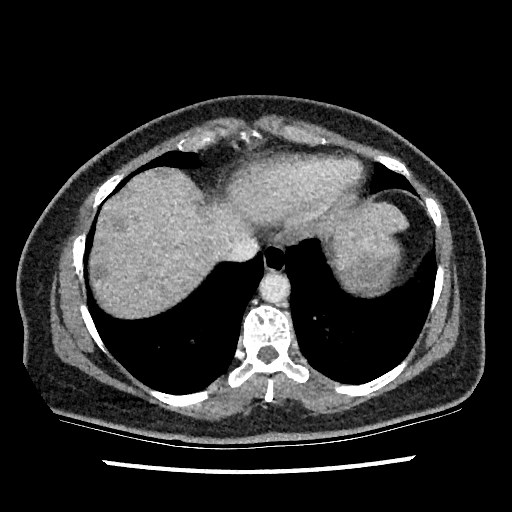 CT scan slice | Liver

liver lesion: region(107, 216, 124, 228); region(156, 168, 167, 175); region(95, 266, 107, 277) | liver: region(336, 204, 406, 250); region(90, 168, 282, 316)